FLAIR MR image.
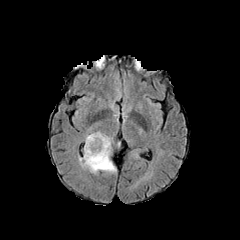
T1-weighted MR.
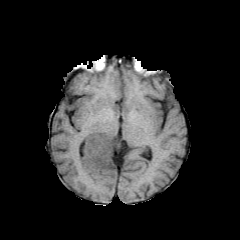
Post-contrast T1-weighted MR image.
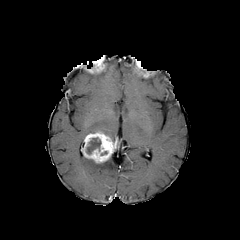
T2-weighted magnetic resonance.
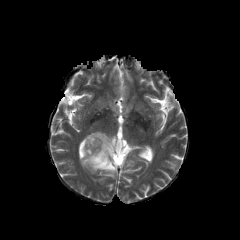
The edema lies within x1=78 y1=157 x2=116 y2=174. The non-enhancing tumor core is located at x1=87 y1=138 x2=100 y2=153. The enhancing tumor appears at x1=81 y1=131 x2=120 y2=163.